Slice 63 of 112, CT scan slice

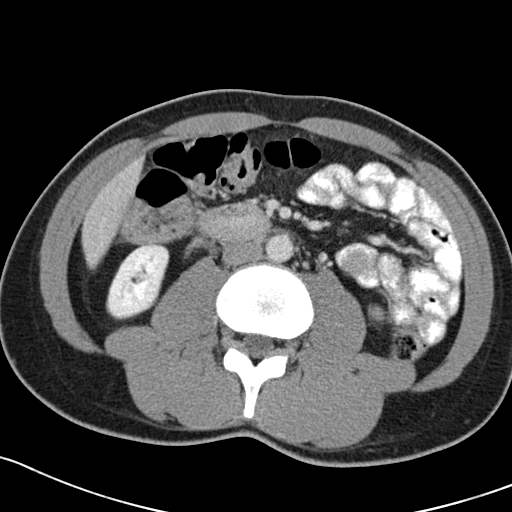 <segmentation>
  <colon_tumor>[121,196,195,243]</colon_tumor>
</segmentation>